CT image; Field of view 404x404 mm; 512x512 px
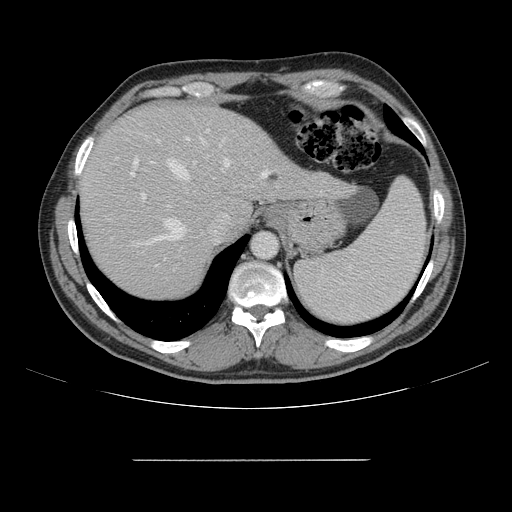
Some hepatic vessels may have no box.
Annotated regions:
- hepatic vessel: [164,257,165,259], [186,137,189,139], [224,159,229,166], [223,138,224,141], [133,218,183,245], [131,156,138,175], [199,136,203,140], [221,168,223,170], [262,170,268,177], [142,193,144,197]